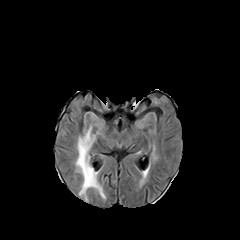
FLAIR MR image.
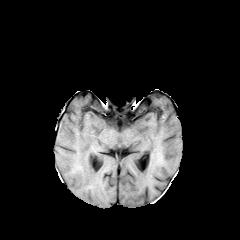
Same slice, T1-weighted MR image.
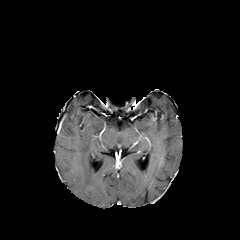
Post-contrast T1-weighted MR image.
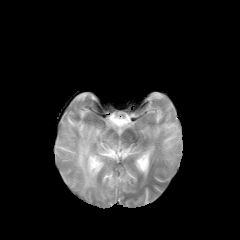
T2-weighted MR.
Image size 240x240.
• edema: 75 128 105 199